Image size 240x240, Brain, Field of view 240 mm wide, 1.00 mm slice spacing
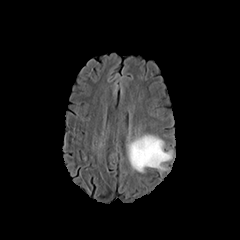
FLAIR MR image.
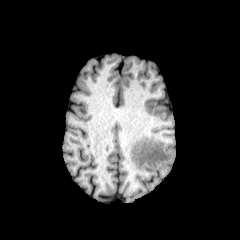
T1-weighted MR image.
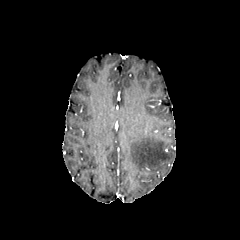
Post-contrast T1-weighted magnetic resonance of the same slice.
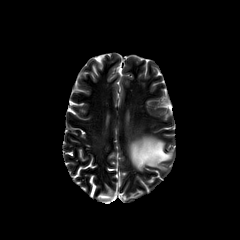
T2-weighted MRI.
edema: <box>128,134,172,171</box>